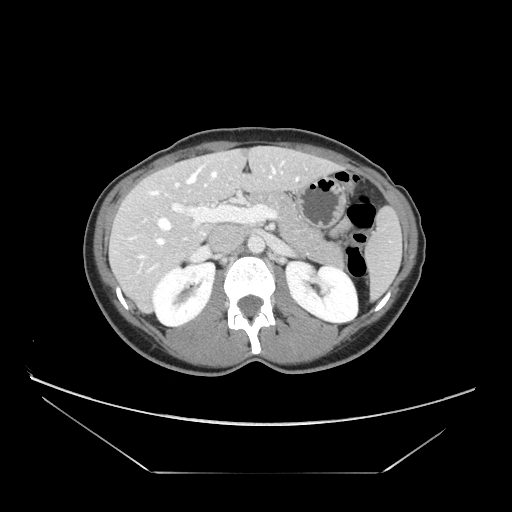 Abdomen, Computed tomography, 512x512
Findings:
• pancreas: (250, 190, 334, 267)
• pancreatic tumor: (323, 242, 343, 267)